Image size 512x512. Slice 41 of 53. CT. Abdomen. 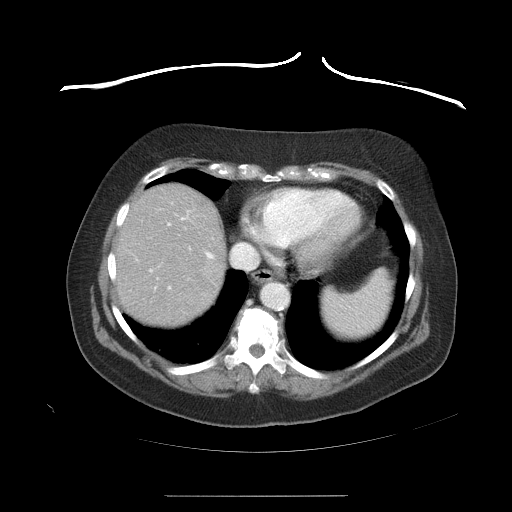
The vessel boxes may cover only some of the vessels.
Hepatic vessel — 188:247:189:249, 181:210:189:220, 167:287:169:289, 149:270:151:271, 205:253:212:258, 167:223:169:225, 232:242:258:269.